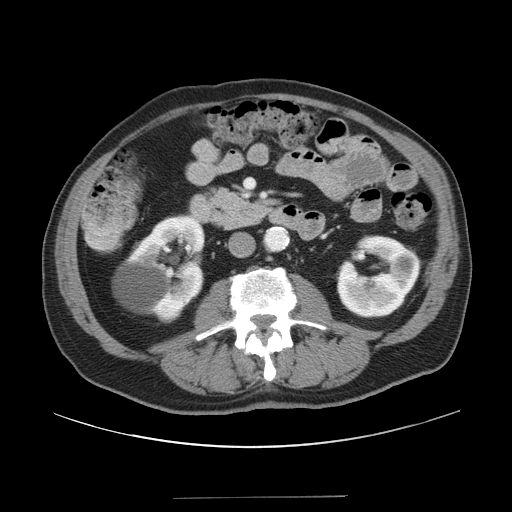
CT slice | 512x512 px
pancreas:
  - (204,186,271,230)